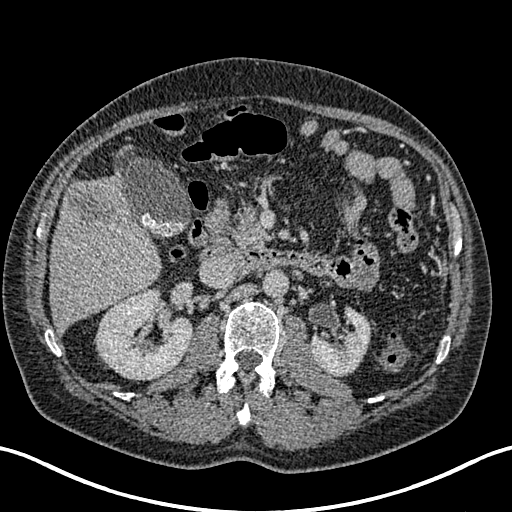

CT, Abdomen
* hepatic lesion: box=[66, 182, 117, 225]
* kidney: box=[311, 308, 369, 375]; box=[97, 291, 191, 379]
* liver: box=[117, 144, 136, 158]; box=[49, 177, 161, 332]